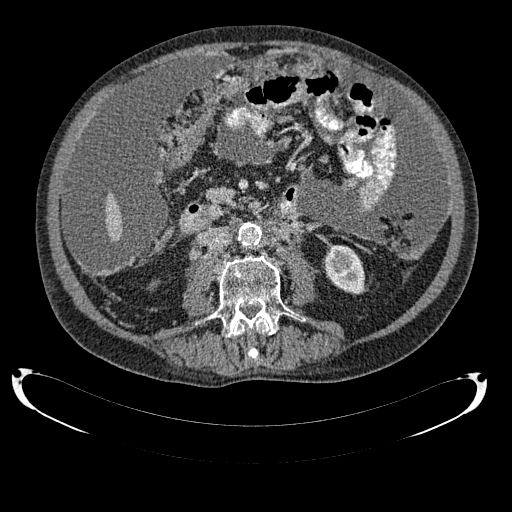

Image size 512x512 | CT scan slice
The kidney is at left=325, top=245, right=364, bottom=293. The liver appears at left=106, top=194, right=121, bottom=240.